240x240 | Brain
FLAIR MR image.
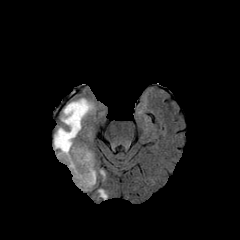
T1-weighted MR.
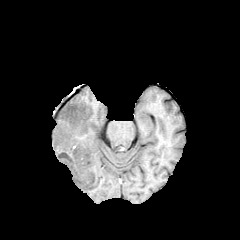
Post-contrast T1-weighted MRI.
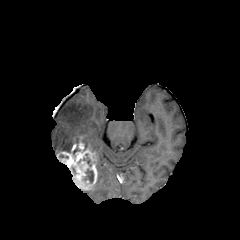
T2-weighted MR.
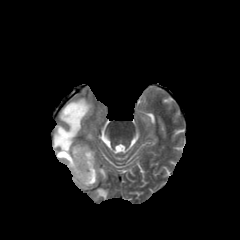
Enhancing tumor: bounding box left=57, top=144, right=97, bottom=190.
Edema: bounding box left=53, top=98, right=94, bottom=151; left=94, top=188, right=107, bottom=199; left=97, top=168, right=106, bottom=178.
Non-enhancing tumor core: bounding box left=86, top=169, right=93, bottom=182.